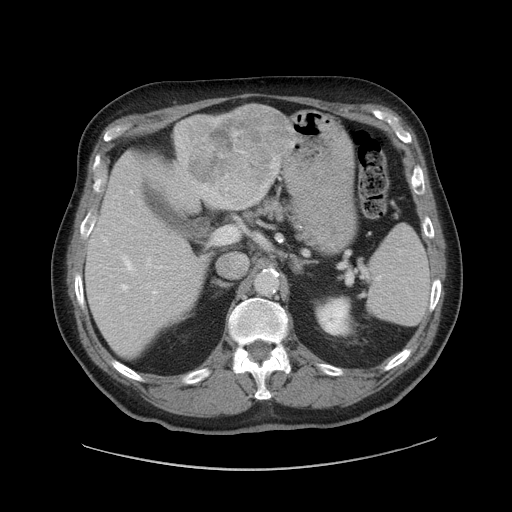

CT image | Liver

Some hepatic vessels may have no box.
- hepatic vessel: [x1=120, y1=306, x2=123, y2=310], [x1=105, y1=241, x2=107, y2=243], [x1=122, y1=284, x2=126, y2=289], [x1=146, y1=258, x2=149, y2=266], [x1=123, y1=256, x2=133, y2=269], [x1=152, y1=291, x2=155, y2=293]
- liver tumor: [x1=180, y1=106, x2=294, y2=206]